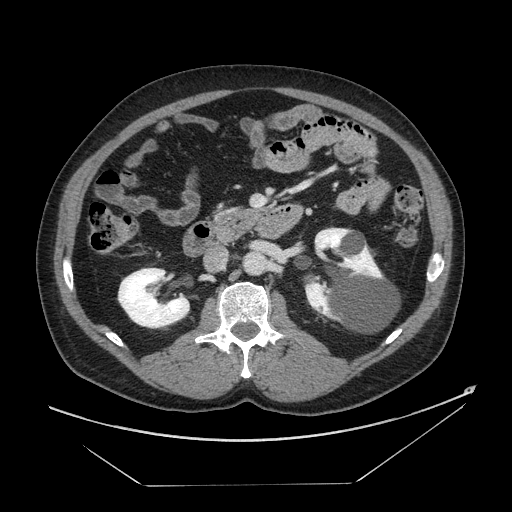

Image size 512x512 | CT image
The pancreas lies within rect(213, 209, 259, 242).